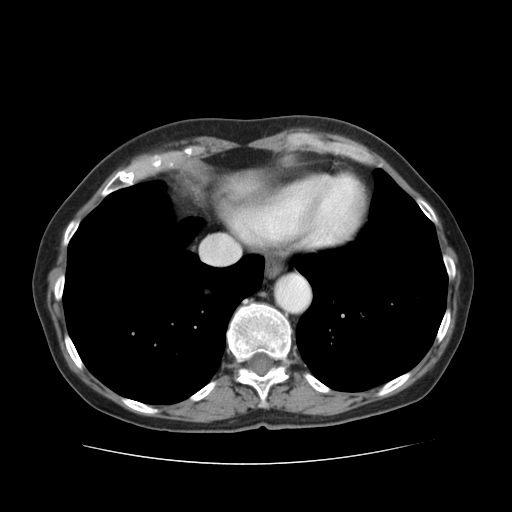

CT image. Liver. The liver lies within (227,170,252,203). 13 bone regions are located at (152,156,160,166), (444,254,455,278), (101,170,131,196), (377,372,411,396), (417,198,437,223), (65,335,78,361), (304,373,330,392), (63,220,78,245), (190,385,210,400), (121,398,146,411), (54,272,64,300), (227,300,290,406), (437,309,451,342). 2 lung regions are located at (291,169,447,391), (62,181,264,404).